Liver; Computed tomography; Slice index 349; Field of view 344x344 mm; 512x512
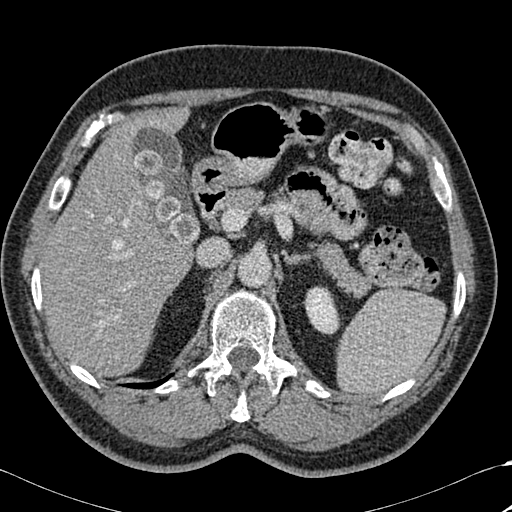

• bone: <bbox>306, 381, 329, 397</bbox>, <bbox>434, 169, 451, 209</bbox>, <bbox>31, 269, 41, 308</bbox>, <bbox>83, 122, 103, 145</bbox>, <bbox>71, 365, 98, 386</bbox>, <bbox>189, 292, 296, 393</bbox>, <bbox>49, 177, 69, 209</bbox>, <bbox>156, 380, 177, 393</bbox>, <bbox>384, 380, 413, 399</bbox>, <bbox>454, 273, 465, 314</bbox>, <bbox>231, 392, 249, 422</bbox>
• liver: <bbox>139, 109, 185, 134</bbox>, <bbox>40, 127, 190, 377</bbox>
• lung: <bbox>123, 373, 173, 388</bbox>
• kidney: <bbox>306, 288, 337, 332</bbox>